Slice index 53. Abdomen. CT image. Image size 512x512.

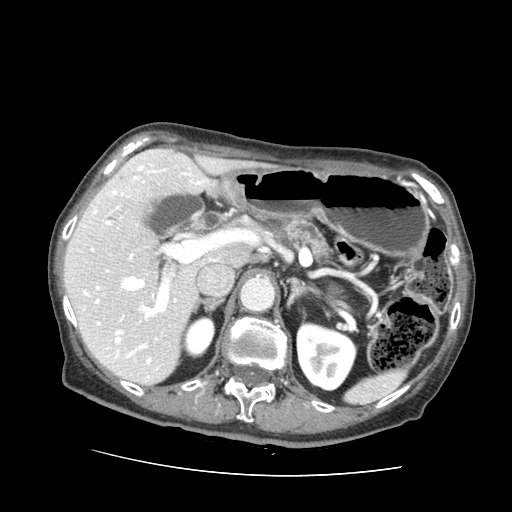
The pancreas is at (280,217,334,269).